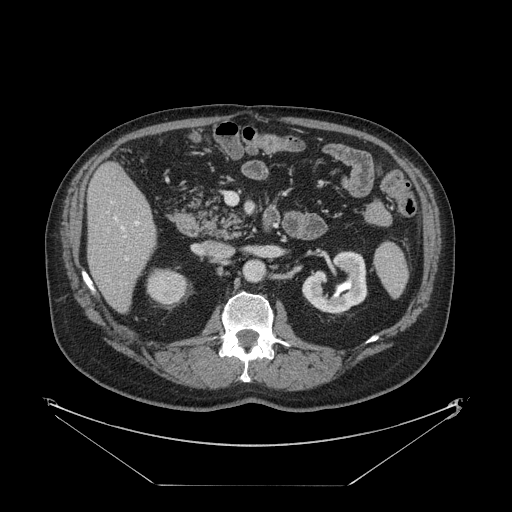
CT slice

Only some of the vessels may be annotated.
Annotated regions:
* hepatic vessel: (left=134, top=221, right=137, bottom=224), (left=125, top=258, right=126, bottom=259)